FLAIR MR image.
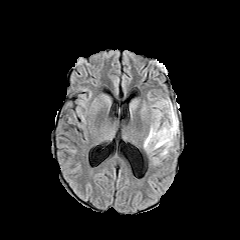
T1-weighted MRI.
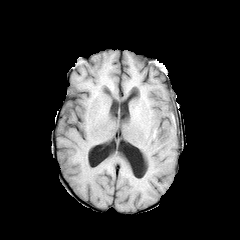
Post-contrast T1-weighted MR image.
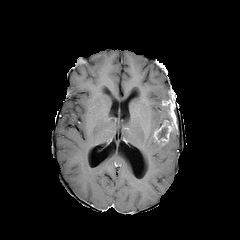
T2-weighted MRI.
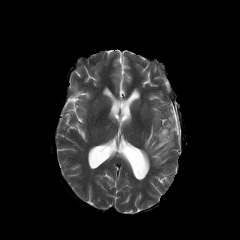
240x240 px
Enhancing tumor = 162,101,177,133.
Edema = 143,101,179,163.